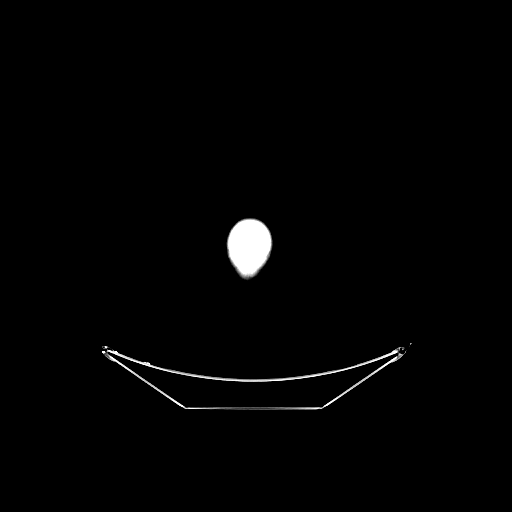 CT
{
  "bone": [
    "228 219 270 275"
  ]
}